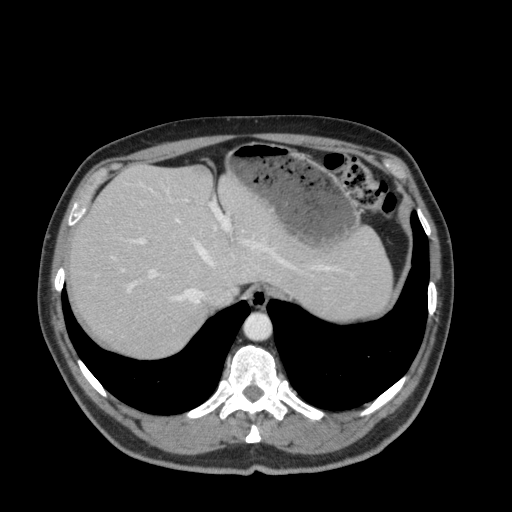 CT slice
Annotated regions:
- liver: 71, 165, 391, 356